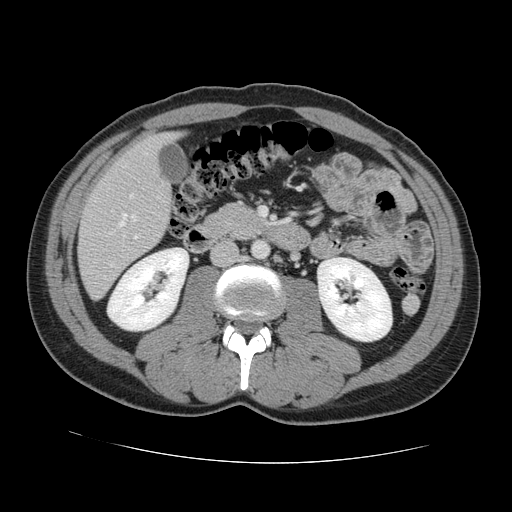
512x512 px | CT
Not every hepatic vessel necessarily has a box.
<segmentation>
  <hepatic_vessel>x1=156, y1=197, x2=158, y2=198; x1=130, y1=194, x2=132, y2=197; x1=119, y1=213, x2=136, y2=225; x1=110, y1=263, x2=112, y2=265; x1=134, y1=235, x2=137, y2=237</hepatic_vessel>
</segmentation>